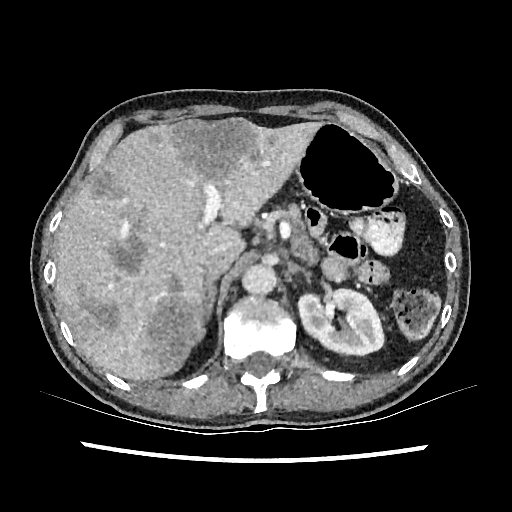
512x512. CT scan slice.

The kidney is at 298,289,383,358. 7 liver lesion regions appear at 145,277,201,371; 92,171,124,199; 149,134,160,143; 66,286,120,342; 108,216,147,274; 169,118,262,181; 266,135,277,146. The liver is located at 57,123,321,378.